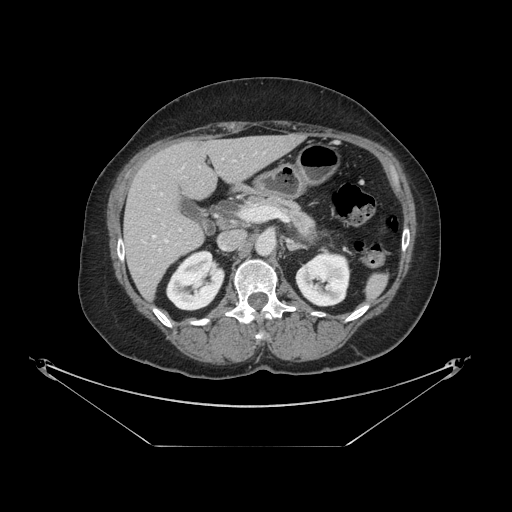
512x512; CT scan slice
Pancreas at bbox(258, 197, 316, 241).